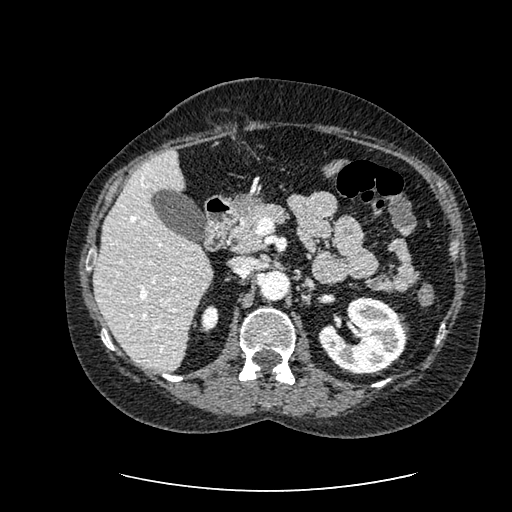 Liver. CT. 512x512 px. 2 kidney regions are located at l=202, t=307, r=217, b=329; l=319, t=298, r=405, b=372. The liver is located at l=94, t=152, r=212, b=370.